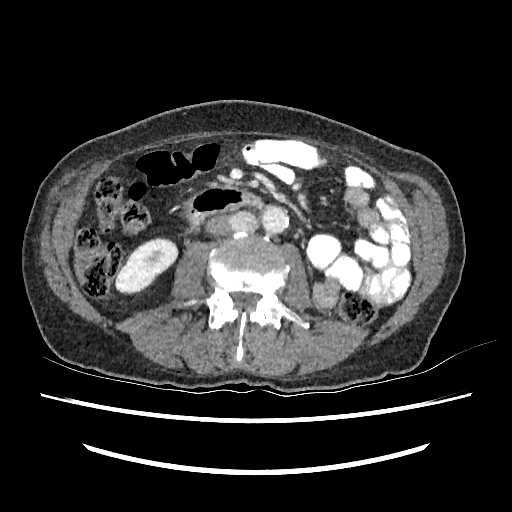 CT slice

The kidney lies within bbox(116, 239, 177, 292).